CT image
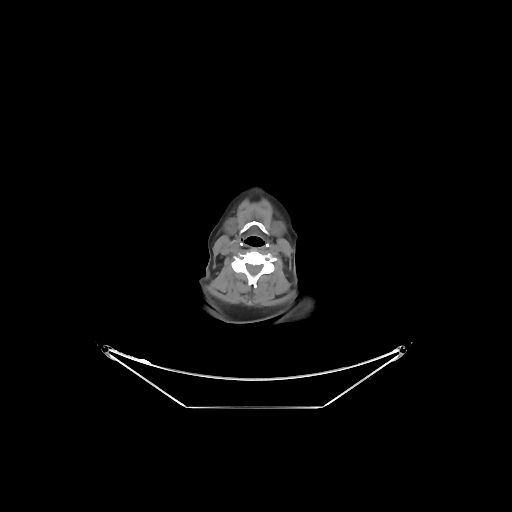 The bone is bounded by (232, 249, 276, 287).